Brain. Field of view 240 mm wide, 1.00 mm slice spacing.
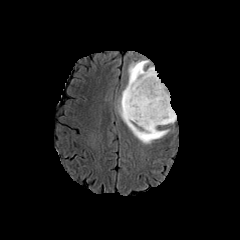
FLAIR MRI.
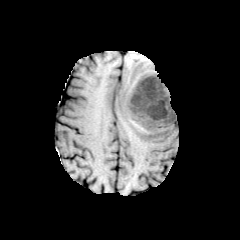
T1-weighted MR.
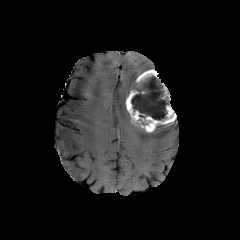
Post-contrast T1-weighted MR image.
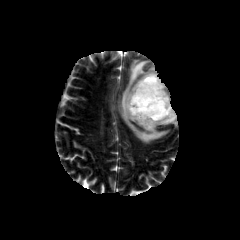
T2-weighted MR.
<segmentation>
  <enhancing_tumor>l=126, t=69, r=176, b=133</enhancing_tumor>
  <edema>l=114, t=59, r=170, b=144</edema>
  <non-enhancing_tumor_core>l=131, t=76, r=167, b=120</non-enhancing_tumor_core>
</segmentation>